Computed tomography 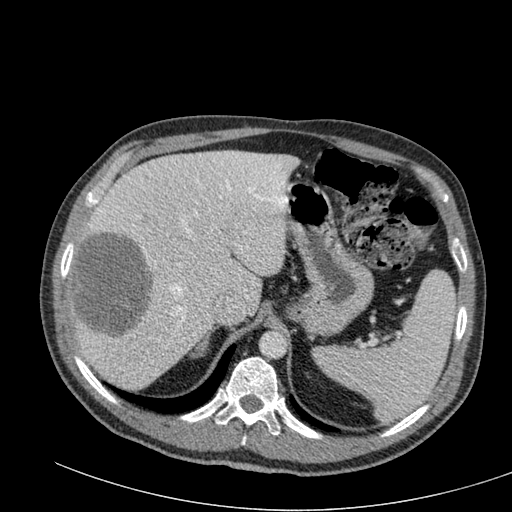
The hepatic lesion is bounded by (67,232,151,336). The liver is at (72,151,298,389).